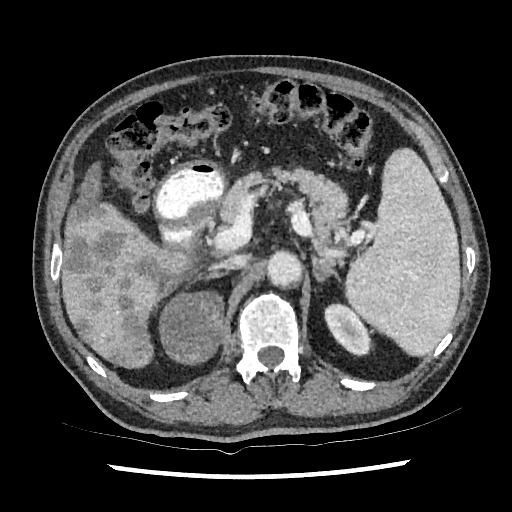
CT scan slice; Liver
{
  "liver": [
    "[61, 162, 194, 360]",
    "[130, 353, 151, 366]"
  ],
  "focal_liver_lesion": [
    "[64, 230, 127, 294]",
    "[74, 317, 93, 339]",
    "[105, 295, 152, 366]",
    "[68, 164, 108, 222]",
    "[86, 298, 105, 313]",
    "[116, 255, 168, 290]"
  ],
  "kidney": [
    "[325, 304, 370, 354]"
  ]
}